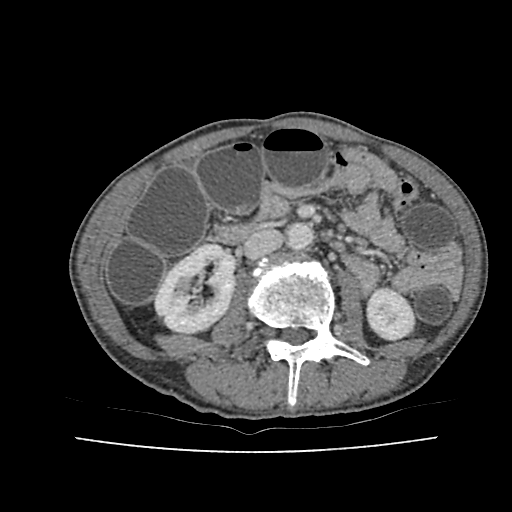
CT scan slice

Kidney — 367:290:413:339, 155:245:234:332.